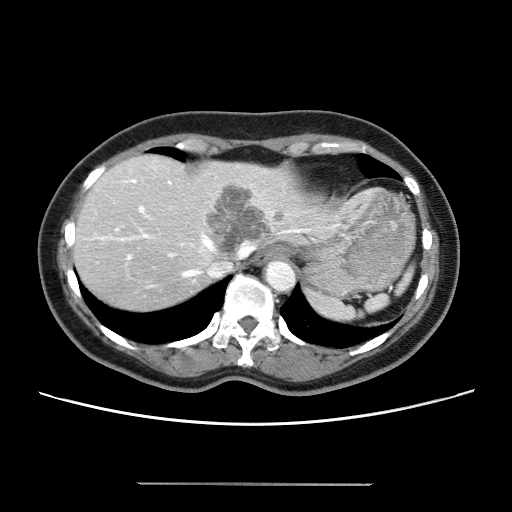

Abdomen; CT
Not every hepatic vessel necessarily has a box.
Hepatic vessel at x1=203 y1=239 x2=213 y2=247, x1=128 y1=256 x2=130 y2=257, x1=239 y1=244 x2=247 y2=252, x1=183 y1=270 x2=196 y2=276, x1=139 y1=207 x2=142 y2=211.
Liver tumor at x1=209 y1=187 x2=268 y2=255.